FLAIR MR image.
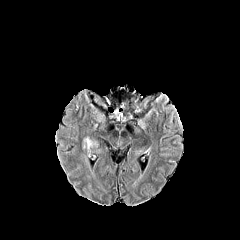
T1-weighted magnetic resonance.
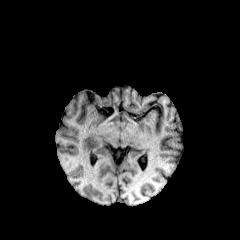
Post-contrast T1-weighted MR.
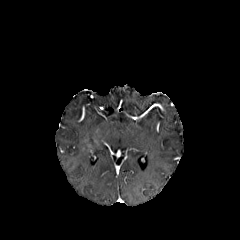
T2-weighted magnetic resonance.
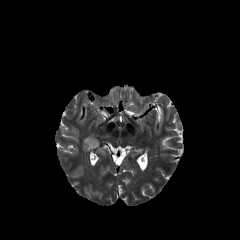
Brain
2 non-enhancing tumor core regions appear at (82, 135, 87, 153), (89, 134, 99, 150). The enhancing tumor appears at (85, 135, 91, 150).